CT image; Slice index 488; 512x512 px; Field of view 388 mm wide, 0.70 mm slice spacing 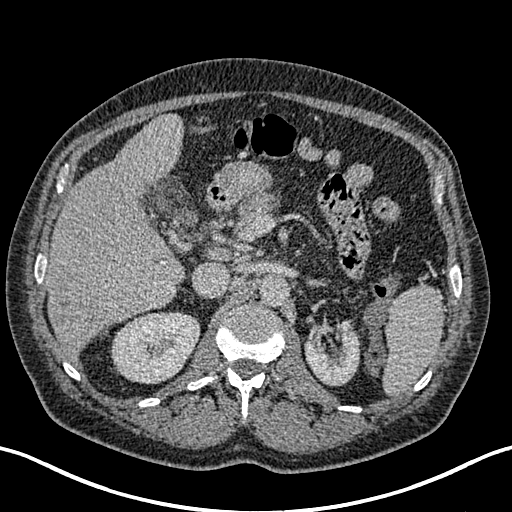 - liver: x1=47 y1=115 x2=184 y2=360
- kidney: x1=112 y1=313 x2=199 y2=382, x1=305 y1=323 x2=358 y2=384
- liver lesion: x1=85 y1=308 x2=97 y2=321, x1=55 y1=314 x2=74 y2=322, x1=56 y1=280 x2=70 y2=304